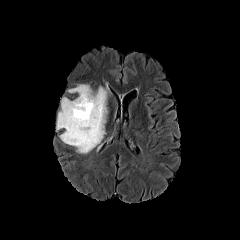
FLAIR MR.
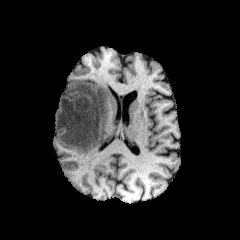
T1-weighted MR.
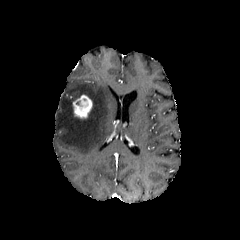
Post-contrast T1-weighted MRI.
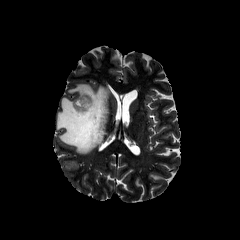
Same slice, T2-weighted MRI.
Head
Edema = l=55, t=83, r=109, b=154.
Enhancing tumor = l=72, t=95, r=92, b=118.